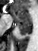 38x51 | Magnetic resonance
anterior hippocampus: 13,10,30,22 | posterior hippocampus: 17,23,30,35